Image size 240x240, Field of view 240x240 mm
FLAIR magnetic resonance.
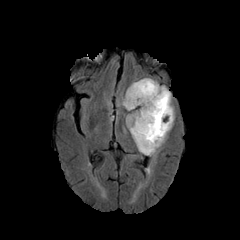
T1-weighted MRI.
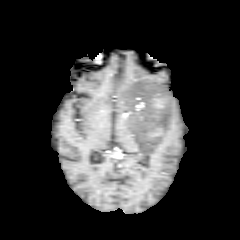
Post-contrast T1-weighted MR.
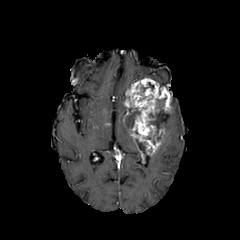
T2-weighted MR image.
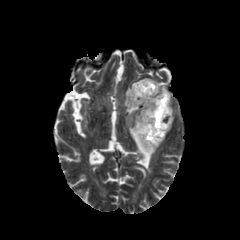
{"enhancing_tumor": ["(x1=125, y1=78, x2=171, y2=153)"], "edema": ["(x1=120, y1=92, x2=175, y2=159)"], "non-enhancing_tumor_core": ["(x1=137, y1=85, x2=149, y2=101)", "(x1=146, y1=95, x2=170, y2=142)"]}